FLAIR MRI.
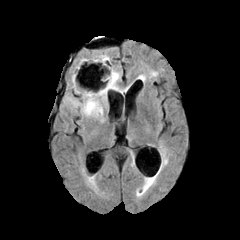
T1-weighted MR.
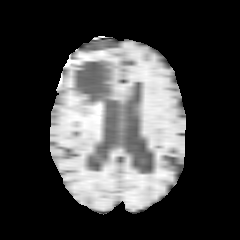
Post-contrast T1-weighted MRI.
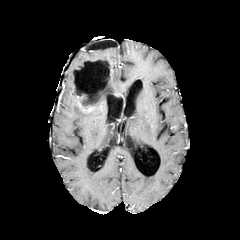
T2-weighted magnetic resonance.
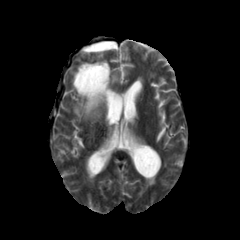
Head
non-enhancing tumor core: x1=74 y1=64 x2=109 y2=104 | edema: x1=107 y1=64 x2=128 y2=95, x1=97 y1=53 x2=111 y2=63, x1=65 y1=75 x2=108 y2=118